Slice index 111; Liver; Computed tomography

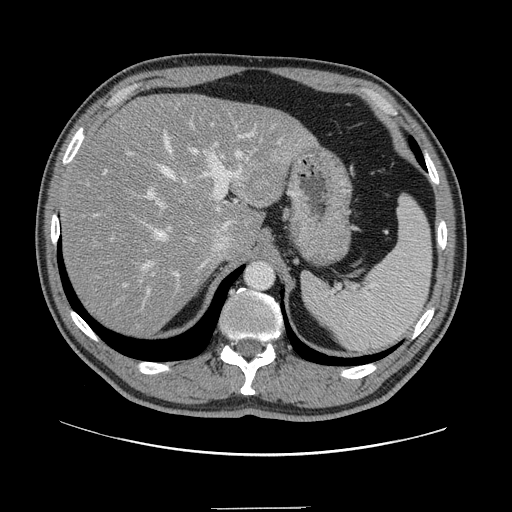

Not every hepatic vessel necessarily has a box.
<segmentation partial="true">
  <liver_tumor><box>240,166,280,205</box></liver_tumor>
  <hepatic_vessel shown="15" total="20"><box>104,171,106,174</box>, <box>176,273,179,281</box>, <box>158,201,164,208</box>, <box>191,149,197,153</box>, <box>215,143,217,146</box>, <box>200,151,241,198</box>, <box>236,152,248,160</box>, <box>143,263,150,272</box>, <box>161,167,174,178</box>, <box>148,289,150,294</box>, <box>238,130,254,138</box>, <box>147,189,154,199</box>, <box>155,227,170,240</box>, <box>128,153,132,154</box>, <box>164,131,170,152</box></hepatic_vessel>
</segmentation>